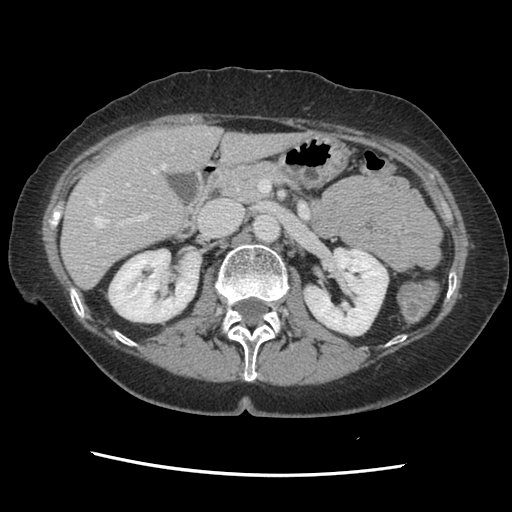
CT
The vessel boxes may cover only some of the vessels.
8 hepatic vessel regions are located at bbox(119, 213, 148, 224); bbox(162, 164, 165, 168); bbox(94, 217, 108, 226); bbox(151, 169, 156, 173); bbox(126, 183, 129, 185); bbox(92, 242, 94, 244); bbox(87, 199, 93, 204); bbox(100, 189, 105, 202).